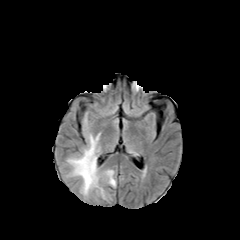
FLAIR MR image.
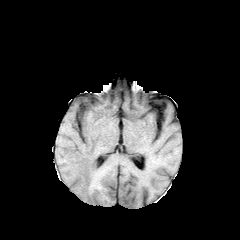
T1-weighted MRI of the same slice.
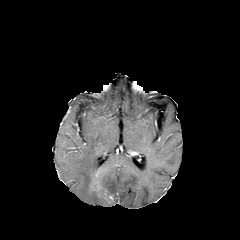
Same slice, post-contrast T1-weighted MRI.
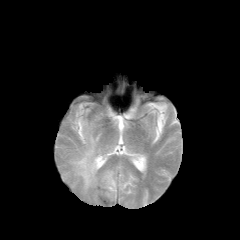
Same slice, T2-weighted MR image.
Head
The edema is bounded by [68, 122, 116, 199].